Slice 391/771, Abdomen, CT image, 512x512 px 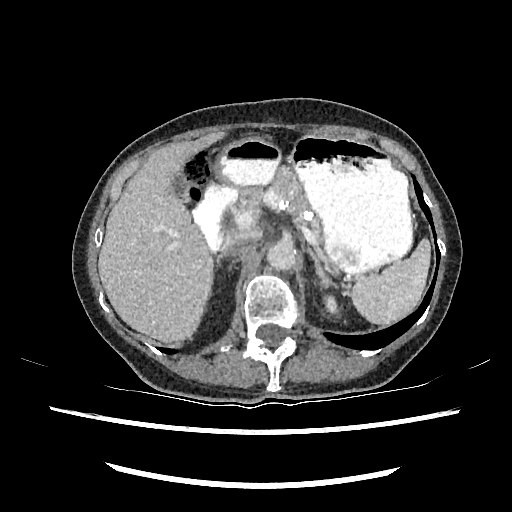

Segmented structures:
• liver: left=99, top=132, right=223, bottom=340